Chest. Slice 479 of 605. CT.
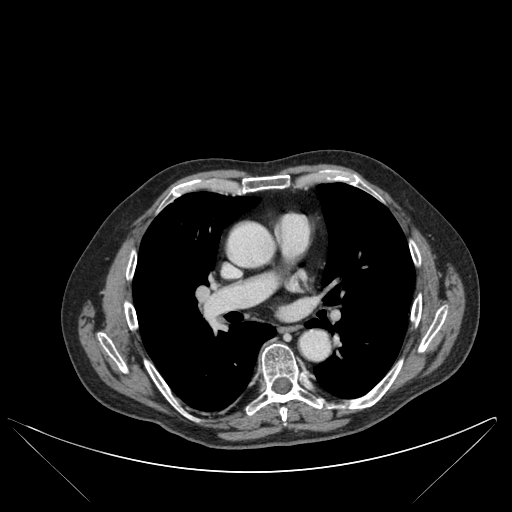

Lung — <bbox>304, 183, 414, 398</bbox>, <bbox>132, 192, 275, 411</bbox>.
Bone — <bbox>246, 344, 324, 421</bbox>, <bbox>98, 333, 127, 372</bbox>, <bbox>419, 307, 446, 351</bbox>, <bbox>124, 302, 137, 329</bbox>, <bbox>126, 251, 136, 278</bbox>, <bbox>411, 295, 421, 325</bbox>, <bbox>348, 360, 402, 408</bbox>, <bbox>144, 360, 190, 418</bbox>, <bbox>338, 172, 367, 189</bbox>, <bbox>242, 175, 289, 192</bbox>, <bbox>409, 241, 420, 264</bbox>.